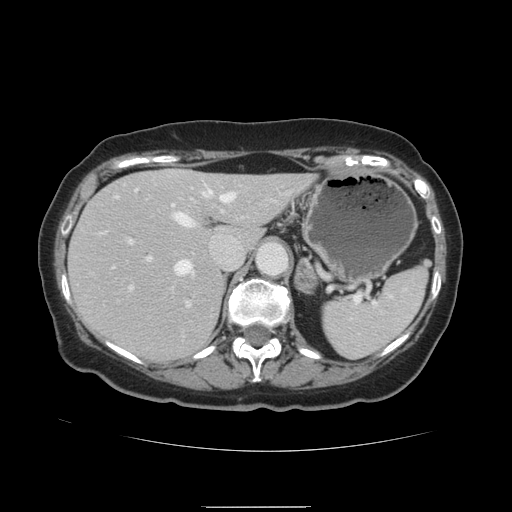

Image size 512x512. CT scan slice.
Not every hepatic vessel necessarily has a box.
Hepatic vessel — bbox=[220, 192, 234, 202]; bbox=[135, 189, 136, 190]; bbox=[172, 212, 191, 226]; bbox=[128, 240, 132, 243]; bbox=[146, 257, 150, 260]; bbox=[186, 301, 190, 305]; bbox=[129, 286, 131, 289]; bbox=[173, 260, 192, 275]; bbox=[202, 186, 211, 196].